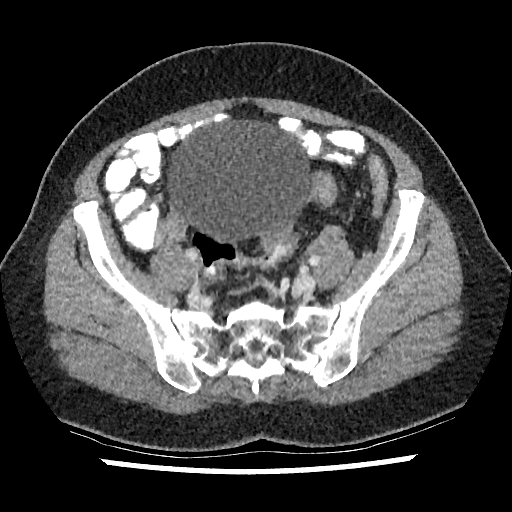

Lower abdomen | CT slice | Image size 512x512
Segmented structures:
* urinary bladder: {"x1": 167, "y1": 120, "x2": 313, "y2": 244}